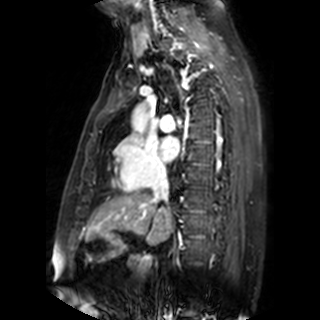 MRI slice.
The left atrium appears at (x1=159, y1=136, x2=178, y2=161).